Computed tomography; Lower abdomen; Field of view 404 mm wide, 0.70 mm slice spacing
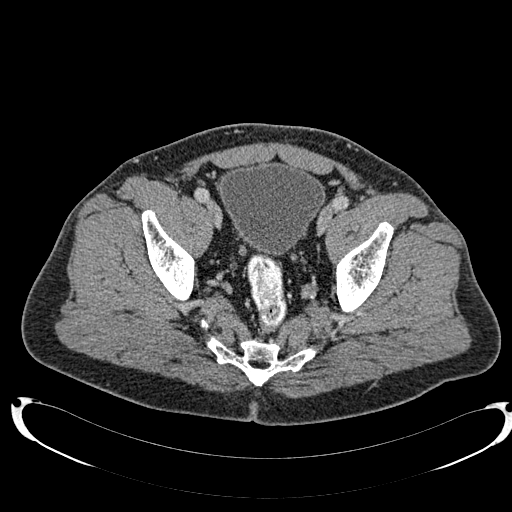
urinary_bladder:
  - box(219, 161, 325, 257)